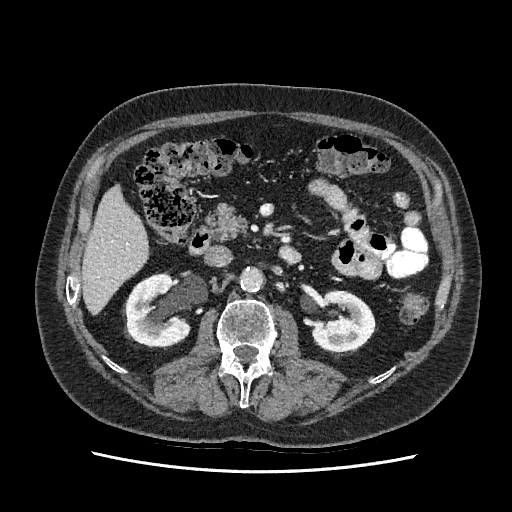
CT
kidney:
  - 126 275 188 345
  - 307 291 374 351
liver:
  - 82 186 147 313